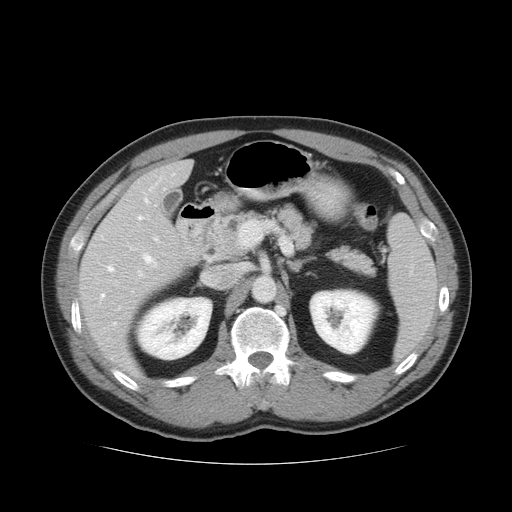 Abdomen; CT image
3 pancreas regions are located at 327, 247, 375, 275; 214, 206, 313, 249; 204, 235, 237, 259. The pancreatic tumor is located at 208, 224, 243, 255.